CT slice | Slice 324 of 841 | Abdomen 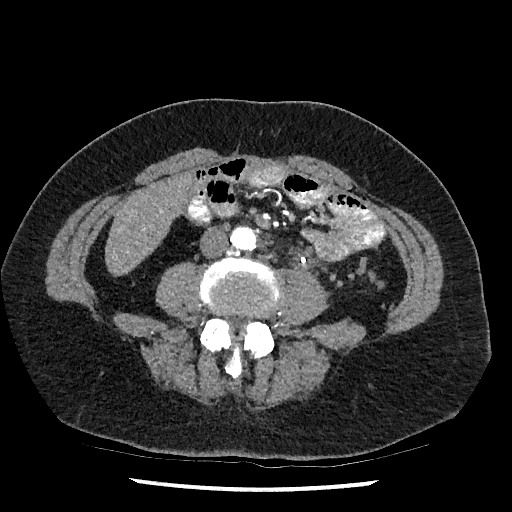 The liver is at (x1=106, y1=174, x2=190, y2=274).